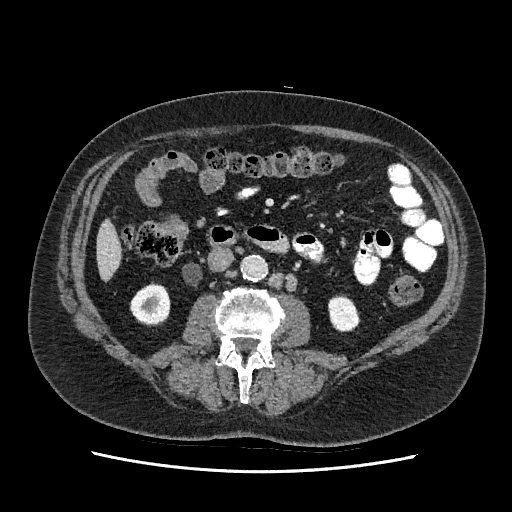
CT, 512x512, Abdomen
The liver appears at bbox(96, 220, 119, 281). 2 kidney regions are located at bbox(329, 298, 358, 330); bbox(131, 285, 169, 323).